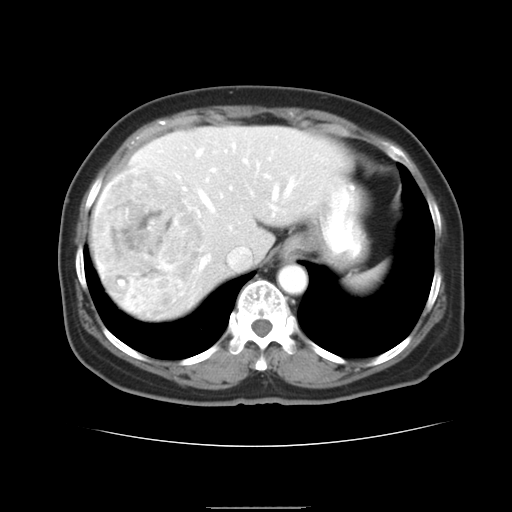

Abdomen. 512x512. CT slice.

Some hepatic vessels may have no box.
The liver tumor is bounded by 93,167,206,318. The principal 15 hepatic vessel regions (of 16) are bounded by 269,206,274,214; 224,150,226,152; 206,179,207,181; 264,174,268,177; 228,226,230,228; 176,176,178,177; 211,168,214,171; 195,149,201,156; 183,188,185,189; 203,256,209,266; 272,185,277,199; 231,144,234,149; 286,180,293,192; 199,192,213,211; 242,159,246,163.